Field of view 335 mm wide, 1.00 mm slice spacing, CT scan slice 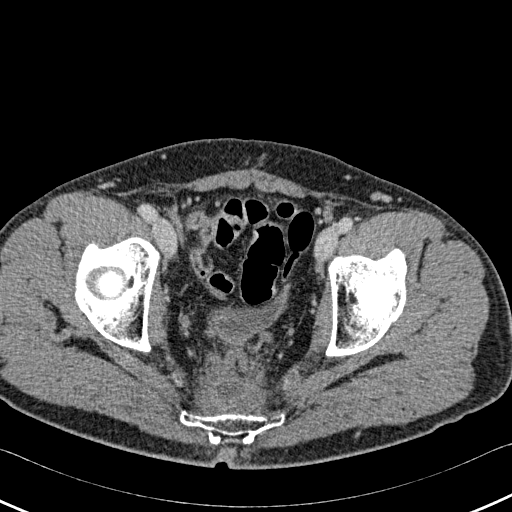
<segmentation>
  <bone><box>75,237,158,351</box>, <box>180,411,284,443</box>, <box>326,249,406,355</box></bone>
</segmentation>